MR image; Image size 35x48; Slice 8/32

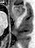

Anterior hippocampus — box=[12, 5, 24, 15].